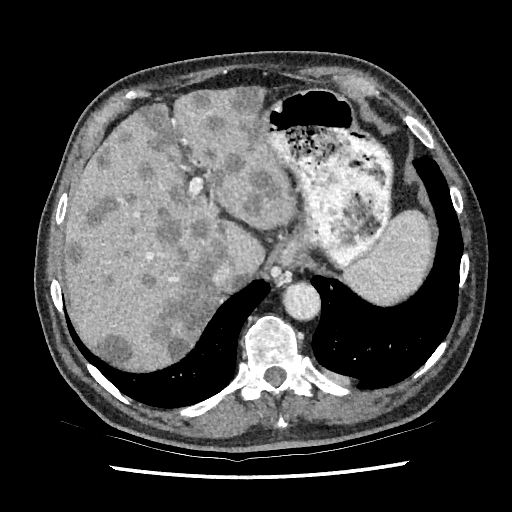 Image size 512x512, CT image
Findings:
• liver: l=214, t=296, r=227, b=310; l=65, t=86, r=294, b=369; l=183, t=328, r=203, b=355; l=179, t=235, r=209, b=259
• focal liver lesion (top 15 of 17): l=140, t=272, r=154, b=287; l=168, t=184, r=193, b=207; l=188, t=91, r=213, b=112; l=137, t=104, r=179, b=152; l=243, t=168, r=282, b=217; l=66, t=240, r=83, b=267; l=85, t=197, r=130, b=226; l=97, t=149, r=111, b=168; l=231, t=88, r=265, b=148; l=95, t=335, r=132, b=364; l=208, t=152, r=244, b=188; l=202, t=114, r=226, b=135; l=154, t=207, r=229, b=359; l=137, t=161, r=154, b=182; l=233, t=275, r=245, b=287